MR image. Field of view 33 mm wide, 1.00 mm slice spacing.

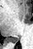
<segmentation>
  <posterior_hippocampus>(x1=7, y1=38, x2=18, y2=42)</posterior_hippocampus>
</segmentation>